Computed tomography. 512x512 px.
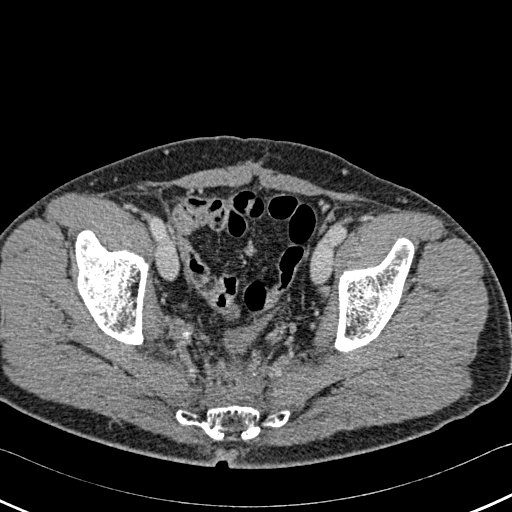

Bone: bounding box x1=335, y1=238, x2=413, y2=351; x1=176, y1=406, x2=289, y2=439; x1=76, y1=231, x2=147, y2=344.